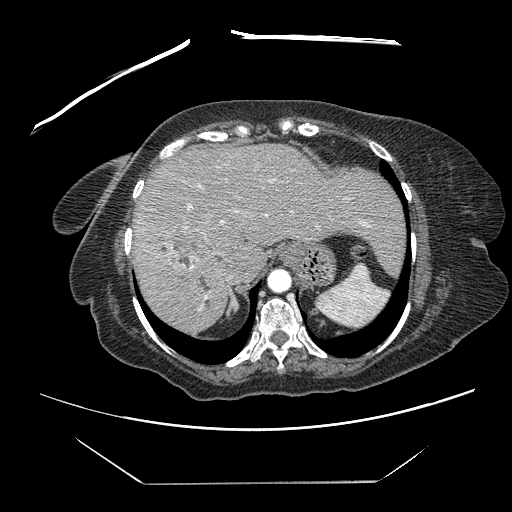
512x512 px; CT
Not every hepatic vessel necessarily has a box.
liver_tumor:
  - rect(172, 226, 206, 264)
hepatic_vessel:
  - rect(198, 185, 201, 187)
  - rect(360, 221, 368, 226)
  - rect(188, 205, 191, 208)